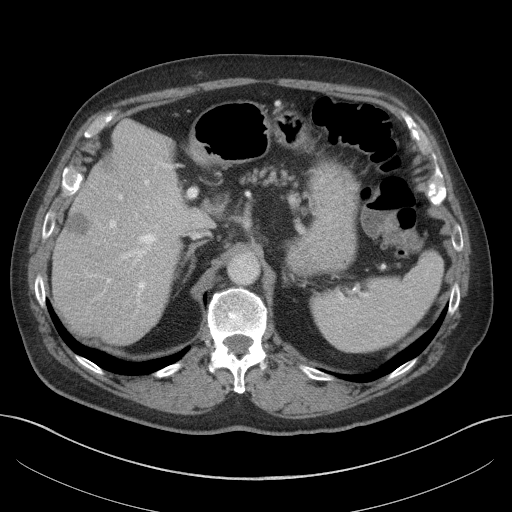

Computed tomography
Findings:
- liver: (51, 121, 186, 345)
- liver lesion: (65, 213, 90, 235), (102, 154, 117, 171)